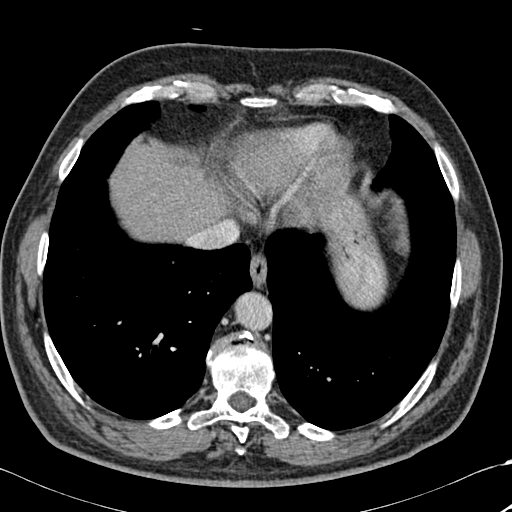

Image size 512x512. CT.
Liver = {"x1": 111, "y1": 146, "x2": 223, "y2": 240}.
Bone = {"x1": 59, "y1": 140, "x2": 81, "y2": 179}, {"x1": 188, "y1": 331, "x2": 288, "y2": 442}, {"x1": 150, "y1": 410, "x2": 180, "y2": 428}, {"x1": 450, "y1": 263, "x2": 461, "y2": 305}, {"x1": 37, "y1": 233, "x2": 48, "y2": 272}, {"x1": 348, "y1": 89, "x2": 394, "y2": 112}, {"x1": 435, "y1": 147, "x2": 458, "y2": 197}, {"x1": 389, "y1": 364, "x2": 435, "y2": 422}, {"x1": 298, "y1": 423, "x2": 333, "y2": 440}, {"x1": 246, "y1": 98, "x2": 267, "y2": 106}, {"x1": 45, "y1": 336, "x2": 81, "y2": 401}, {"x1": 125, "y1": 81, "x2": 183, "y2": 103}.
Lung = {"x1": 264, "y1": 114, "x2": 456, "y2": 430}, {"x1": 43, "y1": 101, "x2": 252, "y2": 419}, {"x1": 189, "y1": 105, "x2": 205, "y2": 112}.